FLAIR MR.
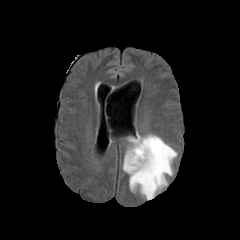
T1-weighted MRI.
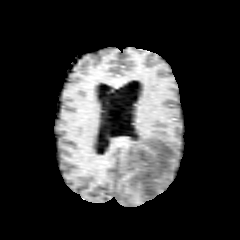
Post-contrast T1-weighted magnetic resonance.
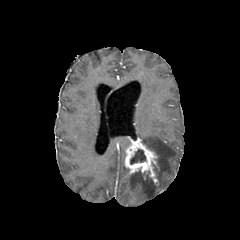
T2-weighted magnetic resonance.
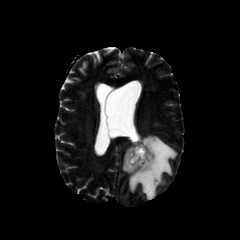
Image size 240x240
non-enhancing_tumor_core:
  - 130:149:145:163
edema:
  - 122:134:177:200
enhancing_tumor:
  - 124:136:158:185